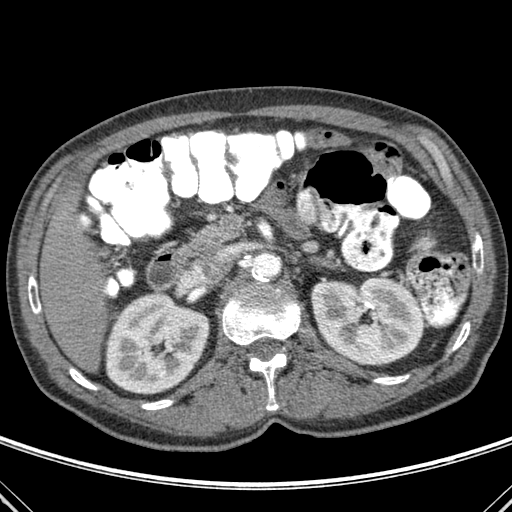 CT image, 512x512

{
  "kidney": [
    "box=[312, 278, 422, 363]",
    "box=[107, 294, 208, 392]"
  ],
  "bone": [
    "box=[452, 322, 469, 350]",
    "box=[142, 400, 172, 409]",
    "box=[249, 348, 290, 410]",
    "box=[259, 222, 269, 234]",
    "box=[28, 275, 40, 313]",
    "box=[69, 368, 96, 389]",
    "box=[473, 234, 483, 271]",
    "box=[374, 375, 408, 384]",
    "box=[222, 271, 300, 345]"
  ],
  "liver": [
    "box=[39, 187, 107, 368]"
  ]
}